Slice index 69 | Field of view 240x240 mm | Head
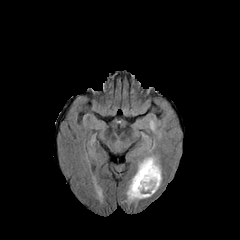
FLAIR MR image.
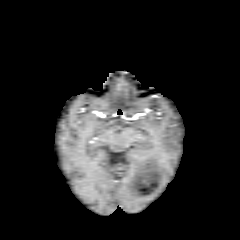
T1-weighted MRI.
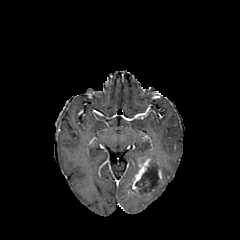
Post-contrast T1-weighted MRI.
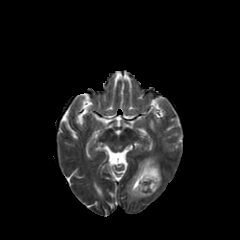
T2-weighted magnetic resonance.
Findings:
• edema: (141, 133, 155, 151), (135, 153, 161, 173), (126, 176, 151, 202)
• non-enhancing tumor core: (136, 166, 158, 194)
• enhancing tumor: (132, 158, 150, 192)